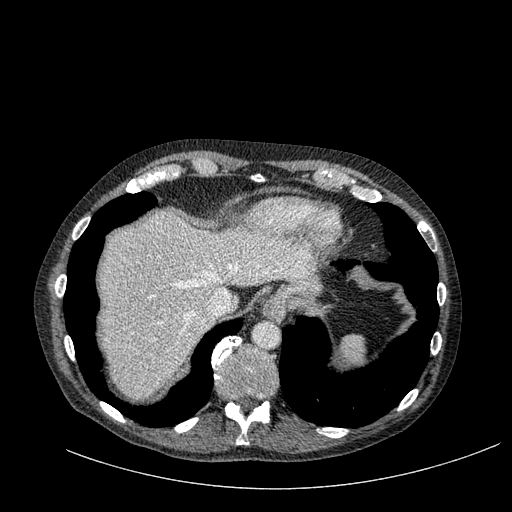

CT scan slice

Annotated regions:
• liver: bbox=[99, 210, 316, 397]